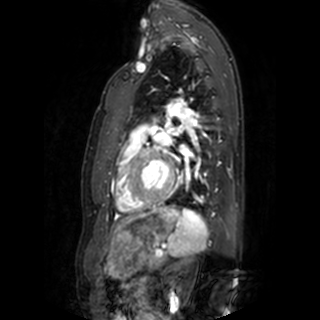 MR image, 320x320
2 left atrium regions appear at [x1=168, y1=128, x2=177, y2=134], [x1=179, y1=145, x2=190, y2=155].